Image size 512x512, CT, Slice 73/986
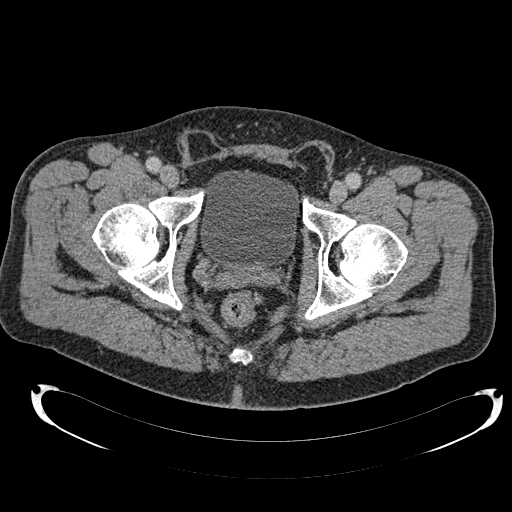
Urinary bladder = 200:170:299:271.